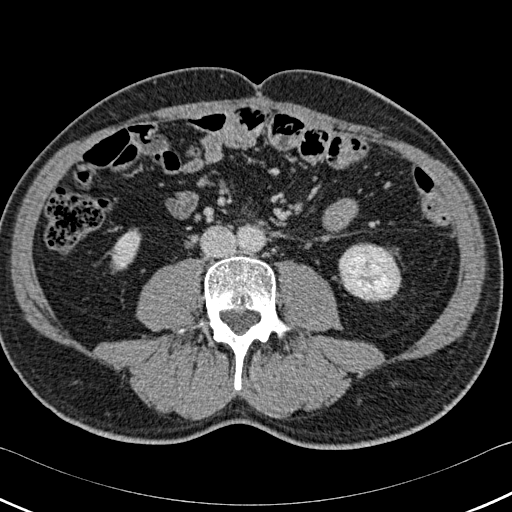
CT

Bone: bounding box l=204, t=256, r=289, b=390.
Kidney: bounding box l=113, t=232, r=139, b=267; l=340, t=245, r=399, b=299.